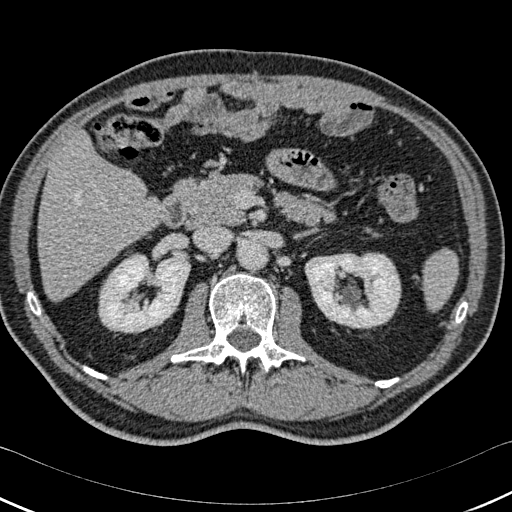
Abdomen. CT slice. Image size 512x512. 5 bone regions are bounded by {"x1": 375, "y1": 378, "x2": 398, "y2": 387}, {"x1": 171, "y1": 274, "x2": 305, "y2": 372}, {"x1": 456, "y1": 302, "x2": 467, "y2": 322}, {"x1": 28, "y1": 292, "x2": 40, "y2": 314}, {"x1": 84, "y1": 367, "x2": 106, "y2": 379}. 2 kidney regions are bounded by {"x1": 306, "y1": 254, "x2": 400, "y2": 327}, {"x1": 99, "y1": 255, "x2": 189, "y2": 332}. The liver is at {"x1": 38, "y1": 130, "x2": 162, "y2": 298}.